Slice 119/155.
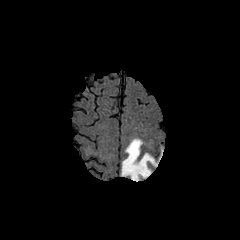
FLAIR magnetic resonance.
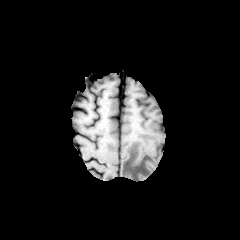
T1-weighted MR.
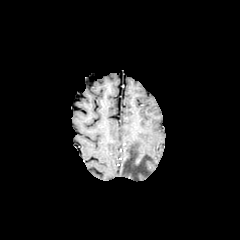
Post-contrast T1-weighted magnetic resonance.
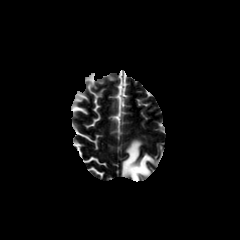
T2-weighted magnetic resonance of the same slice.
<segmentation>
  <edema>121 138 157 181</edema>
</segmentation>